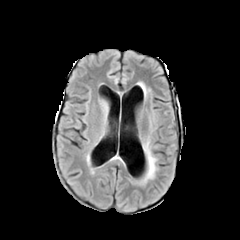
FLAIR MR image.
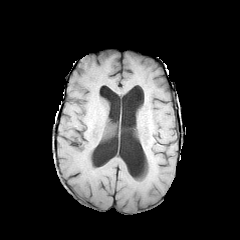
T1-weighted MR.
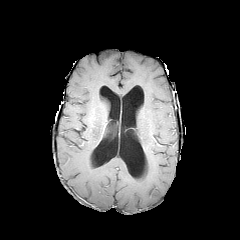
Same slice, post-contrast T1-weighted MR image.
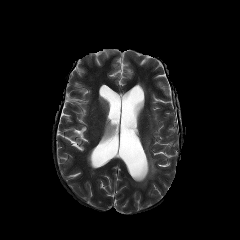
T2-weighted magnetic resonance.
Brain.
Edema: bounding box bbox(141, 83, 147, 100); bbox(137, 136, 158, 184).